Slice 564 of 629. Liver. Image width 400 mm. CT slice.
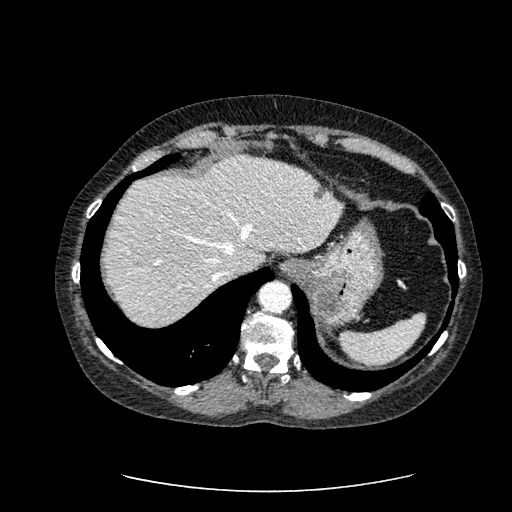 The liver is bounded by [106, 156, 340, 325]. The hepatic lesion is located at [314, 187, 324, 198].